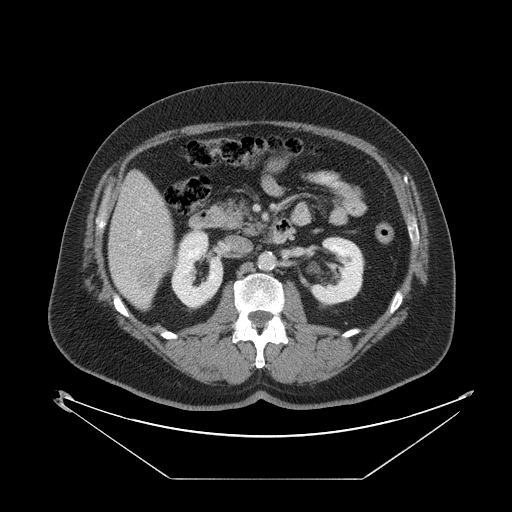
512x512 px | CT
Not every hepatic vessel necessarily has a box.
The liver tumor is located at rect(138, 266, 154, 287). 2 hepatic vessel regions are located at rect(144, 244, 146, 246); rect(137, 230, 141, 236).